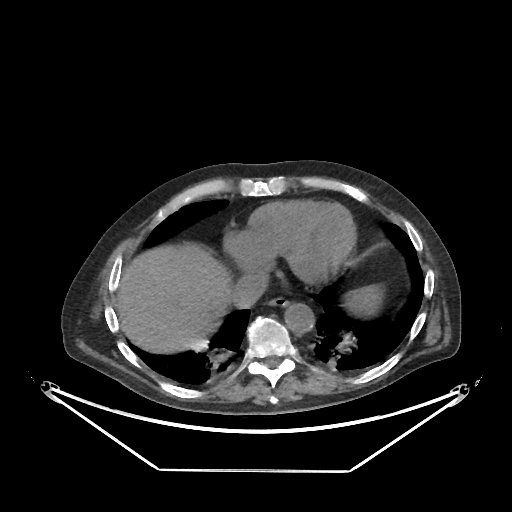 512x512 px. CT image.

Liver: left=116, top=246, right=233, bottom=353.